CT scan slice
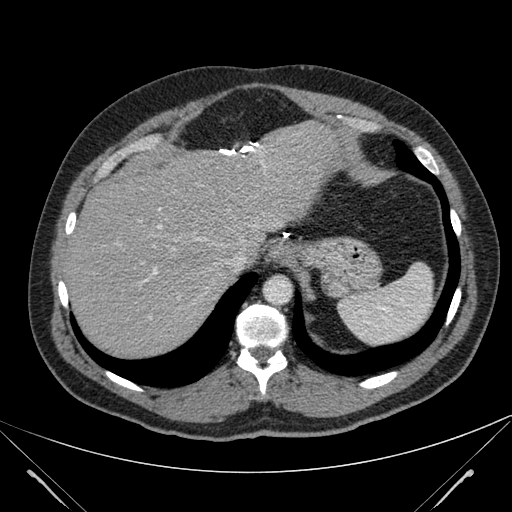

{
  "liver": [
    "63 123 362 358"
  ]
}